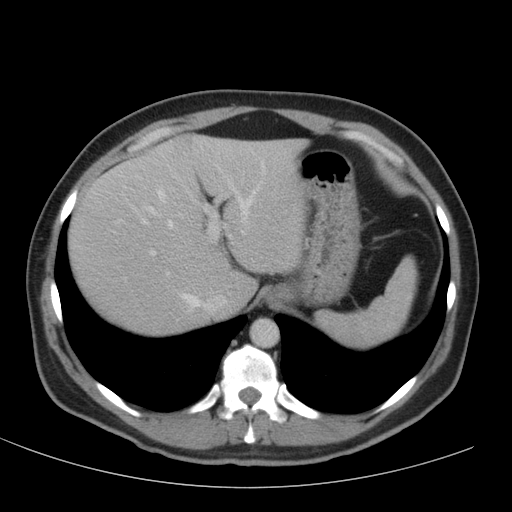
CT | Abdomen
liver: (69,135,303,332)